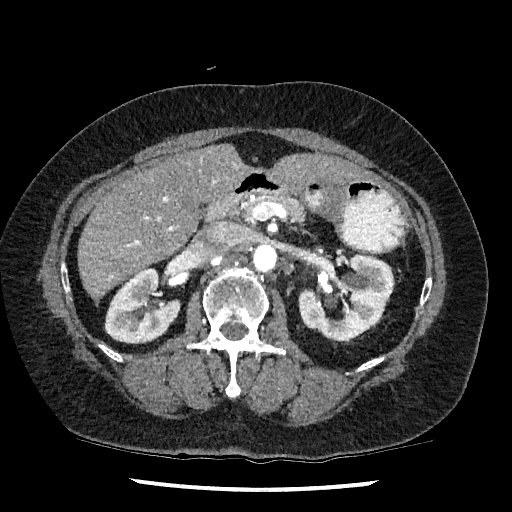

CT slice | 512x512 px | Liver
kidney:
  - [105, 260, 186, 342]
  - [299, 255, 393, 340]
liver:
  - [273, 156, 369, 184]
  - [78, 144, 246, 298]